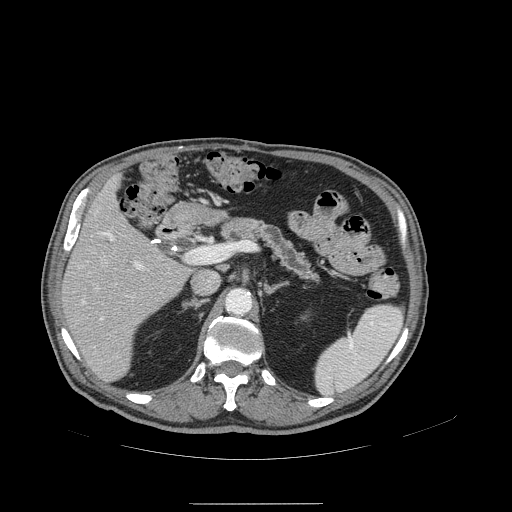 CT slice | 512x512 | Abdomen

Pancreas at bbox(217, 214, 327, 290).
Pancreatic tumor at bbox(224, 218, 251, 237).